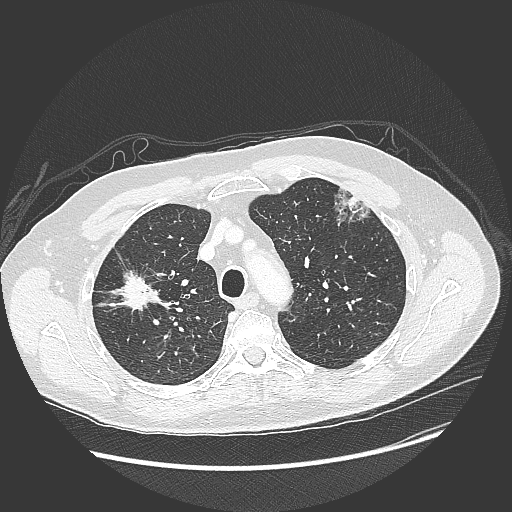

Chest | CT scan slice
Lung tumor at (left=92, top=260, right=170, bottom=322).